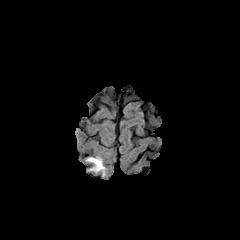
FLAIR MRI.
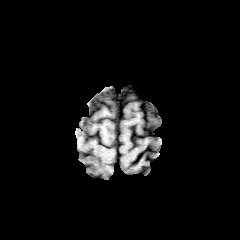
T1-weighted magnetic resonance of the same slice.
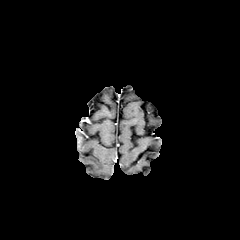
Same slice, post-contrast T1-weighted MRI.
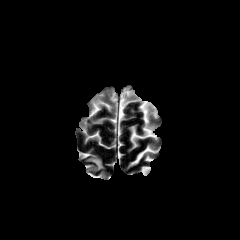
T2-weighted MRI of the same slice.
Brain | Image size 240x240
<segmentation>
  <edema>86, 155, 105, 176</edema>
</segmentation>